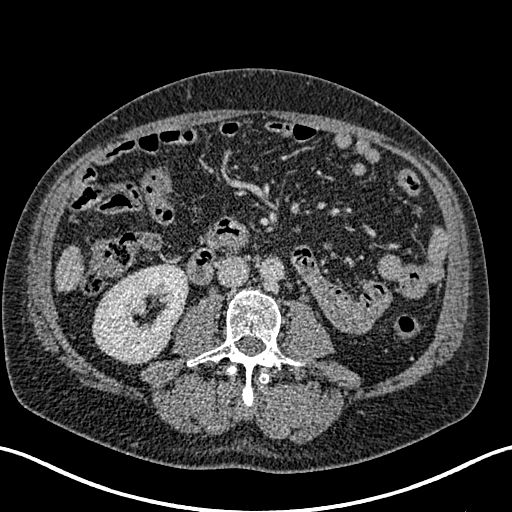

CT scan slice

Kidney: bounding box (93,265,187,362).
Liver: bounding box (56,245,82,291).